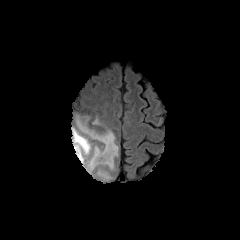
FLAIR MRI.
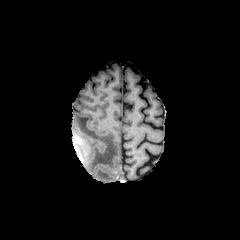
T1-weighted MR image of the same slice.
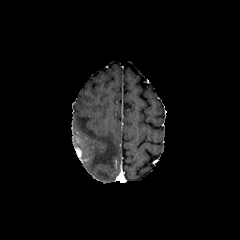
Post-contrast T1-weighted MRI.
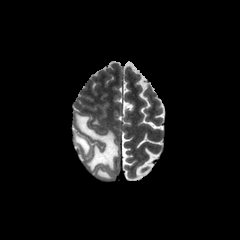
Same slice, T2-weighted MR.
non-enhancing_tumor_core:
  - l=74, t=135, r=88, b=151
edema:
  - l=76, t=115, r=117, b=167